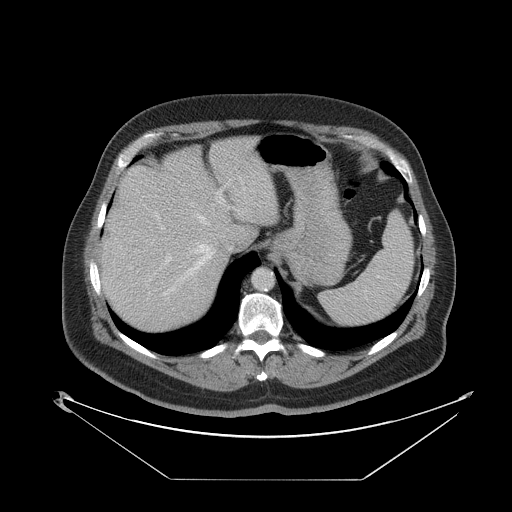 Abdomen, CT slice

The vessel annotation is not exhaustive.
{"hepatic_vessel": ["left=199, top=216, right=209, bottom=223", "left=155, top=212, right=159, bottom=218", "left=162, top=227, right=164, bottom=229", "left=217, top=191, right=222, bottom=202", "left=165, top=257, right=171, bottom=263", "left=183, top=243, right=214, bottom=277", "left=163, top=290, right=170, bottom=294"]}